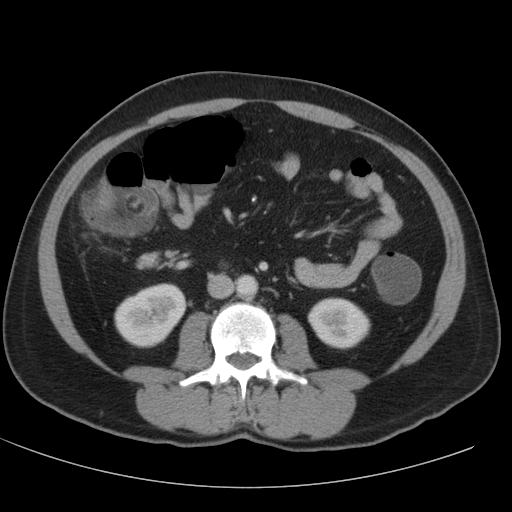

CT slice

2 kidney regions appear at rect(308, 298, 369, 348); rect(115, 284, 185, 346).